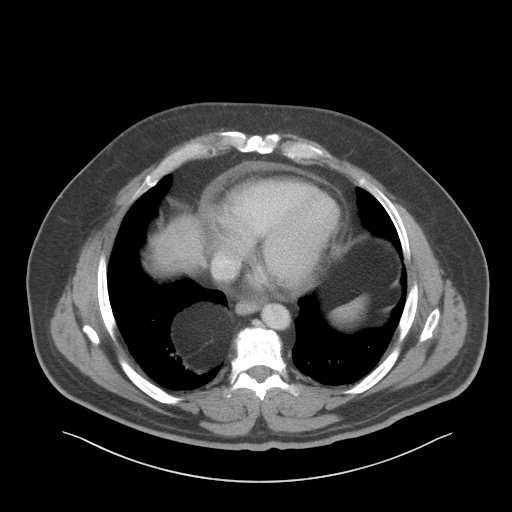
Liver; CT image
- liver: left=143, top=218, right=203, bottom=281